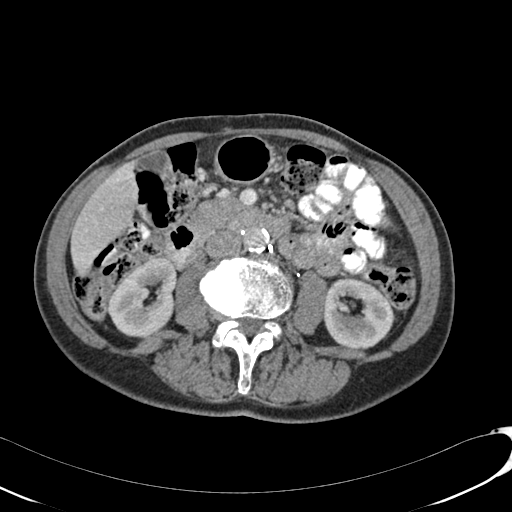

Computed tomography | 512x512
{"kidney": ["108 257 175 336", "324 279 392 348"], "liver": ["72 161 137 275"]}